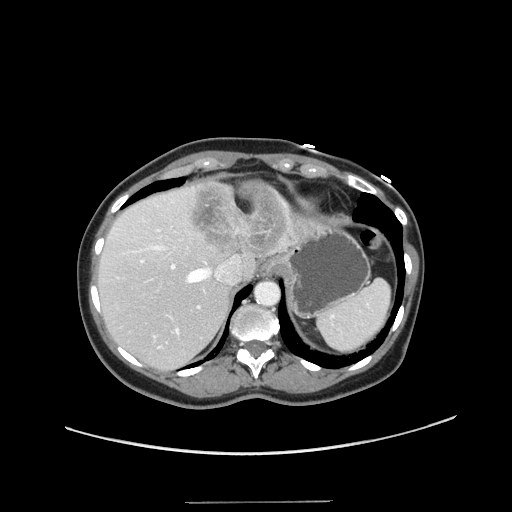
CT image.
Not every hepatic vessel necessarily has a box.
The liver tumor appears at [189, 182, 288, 256]. 7 hepatic vessel regions appear at [176, 328, 179, 333], [198, 306, 199, 307], [157, 229, 159, 230], [188, 256, 240, 283], [154, 246, 160, 248], [172, 264, 174, 267], [142, 260, 143, 261].